Image width 240 mm; Head; 240x240 px
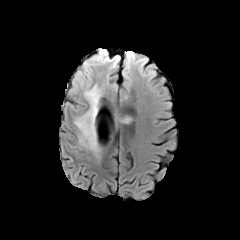
FLAIR MR.
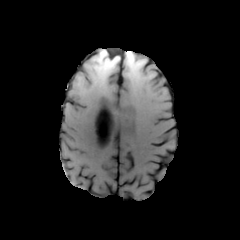
T1-weighted MRI.
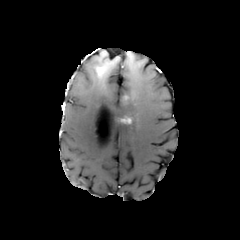
Post-contrast T1-weighted MR image of the same slice.
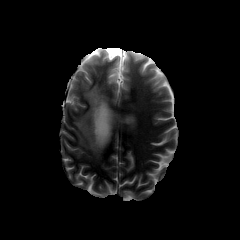
T2-weighted MRI.
{
  "non-enhancing_tumor_core": [
    "(88,50,110,75)"
  ],
  "edema": [
    "(107,65,118,80)",
    "(74,60,102,153)",
    "(122,52,135,79)"
  ],
  "enhancing_tumor": [
    "(108,59,117,69)"
  ]
}